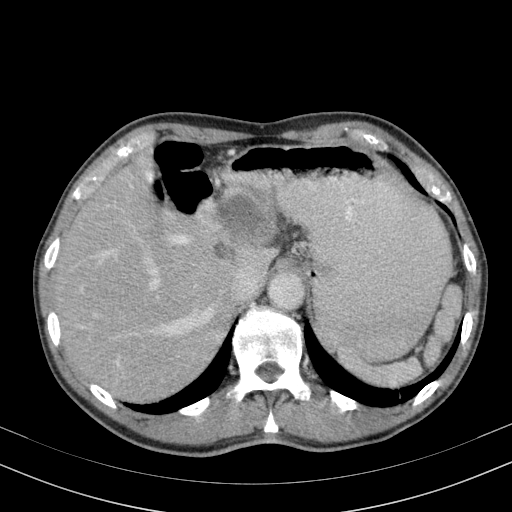

CT
The focal liver lesion is bounded by rect(218, 193, 267, 242). The liver appears at rect(55, 162, 276, 403).